CT image | Slice index 37

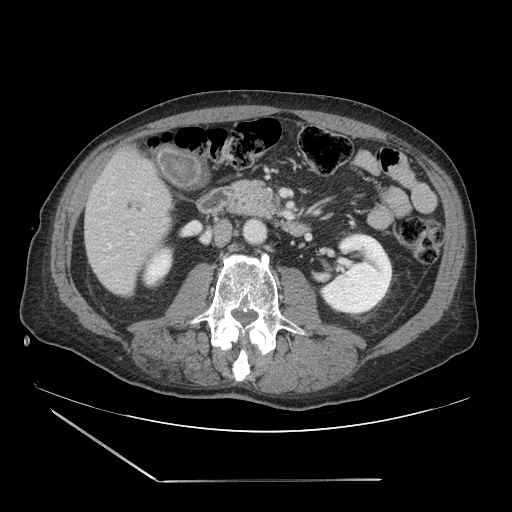

{"pancreas": ["230,181,275,216"]}